CT, Field of view 360 mm wide, 1.25 mm slice spacing, Slice 339/366
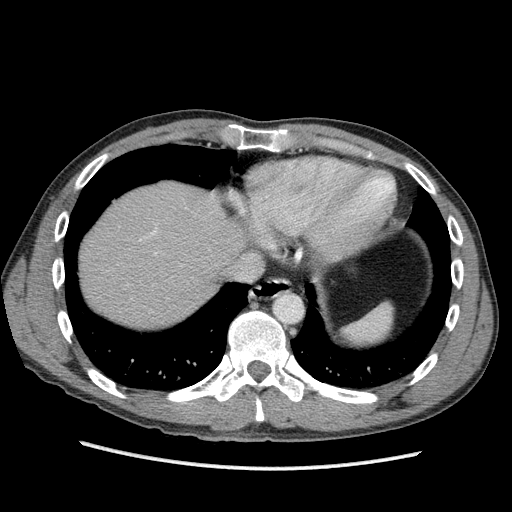 {"liver": [{"x1": 78, "y1": 181, "x2": 255, "y2": 329}]}